Field of view 36x49 mm. MR image.

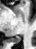
The posterior hippocampus is at box(10, 37, 20, 43).